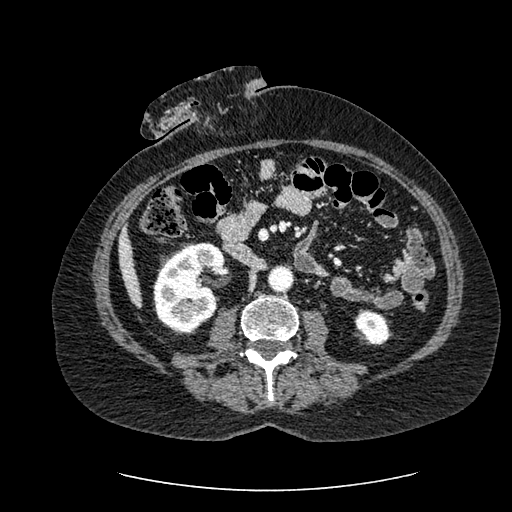

CT image | Image size 512x512

kidney: (left=356, top=311, right=388, bottom=343), (left=154, top=243, right=223, bottom=332) | liver: (left=119, top=225, right=142, bottom=305)